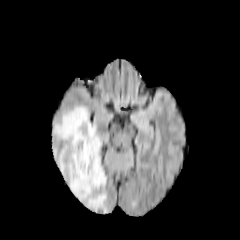
FLAIR magnetic resonance.
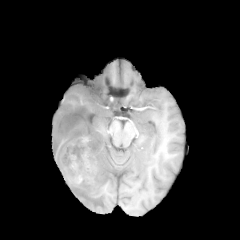
T1-weighted MR image.
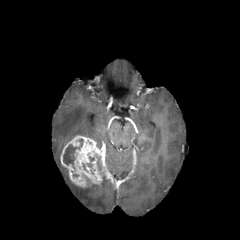
Post-contrast T1-weighted MR image.
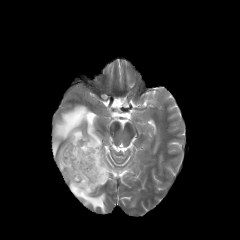
T2-weighted magnetic resonance.
{"edema": ["left=52, top=105, right=106, bottom=213"], "enhancing_tumor": ["left=60, top=135, right=104, bottom=187"], "non-enhancing_tumor_core": ["left=63, top=143, right=77, bottom=169"]}